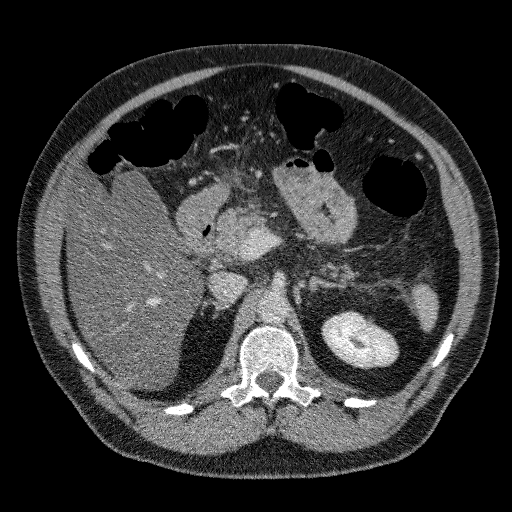

CT image
Liver at (67,179,202,388).
Kidney at (324,313,396,366).